Head
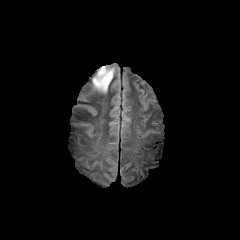
FLAIR MR.
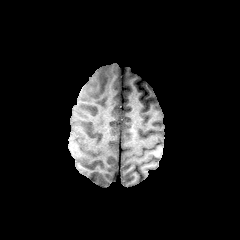
T1-weighted MR.
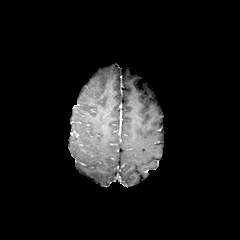
Post-contrast T1-weighted MR.
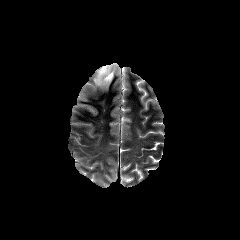
T2-weighted magnetic resonance.
- edema: <bbox>93, 66, 113, 90</bbox>